FLAIR magnetic resonance.
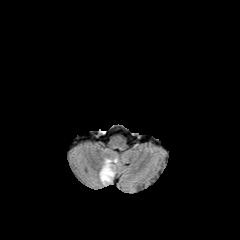
T1-weighted magnetic resonance.
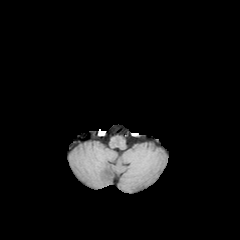
Post-contrast T1-weighted MR image.
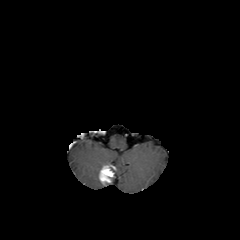
T2-weighted MR image.
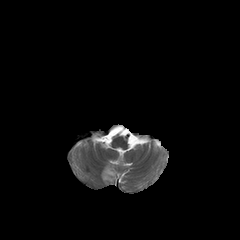
Head
Enhancing tumor = [103, 169, 110, 177].